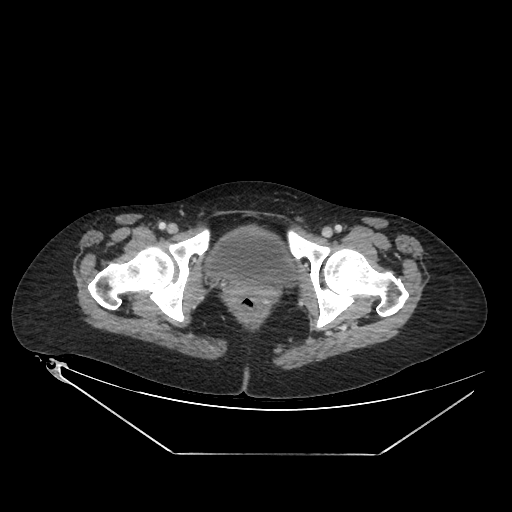

CT slice. Pelvis.

Urinary bladder = (left=200, top=228, right=302, bottom=290).